FLAIR MRI.
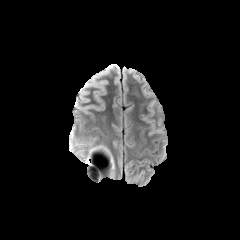
T1-weighted magnetic resonance.
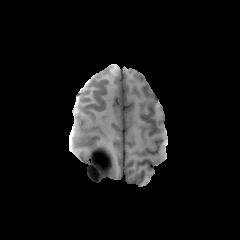
Post-contrast T1-weighted MR.
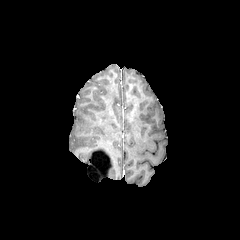
T2-weighted MRI.
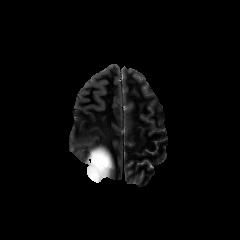
240x240 px
The edema lies within x1=84, y1=145, x2=103, y2=163. The non-enhancing tumor core is at x1=95, y1=155, x2=108, y2=164.